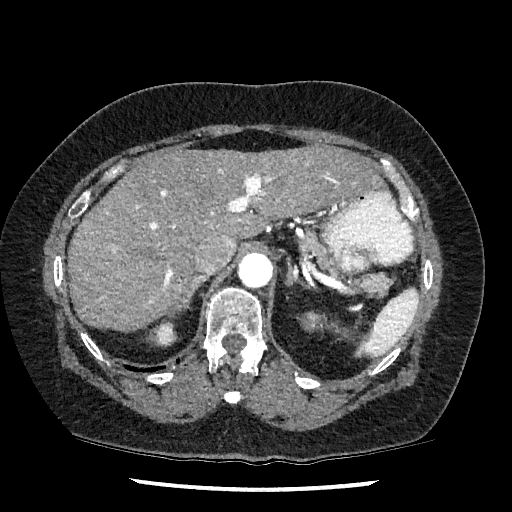 CT scan slice; Liver; 512x512 px
kidney: x1=156, y1=323, x2=173, y2=344 | liver: x1=68, y1=146, x2=386, y2=328